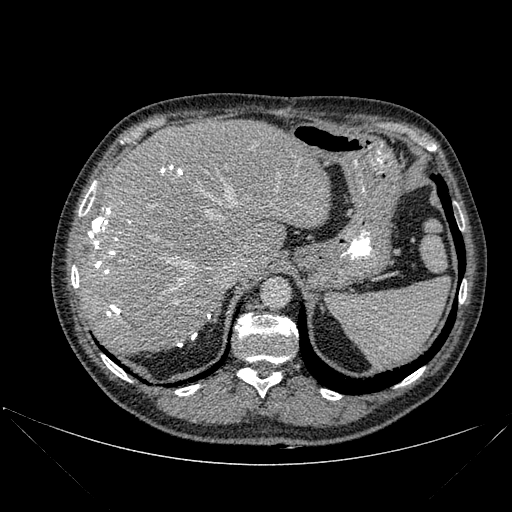 CT scan slice | Liver | Image size 512x512

{
  "bone": [
    "237 368 281 397",
    "175 385 199 395",
    "235 313 297 363",
    "71 266 78 287",
    "321 389 341 400",
    "79 181 95 215",
    "101 355 131 381",
    "459 284 466 303",
    "400 367 424 385"
  ],
  "lung": [
    "298 298 457 394",
    "197 355 225 378",
    "431 175 465 283",
    "101 348 117 361"
  ],
  "liver": [
    "79 119 331 353"
  ]
}